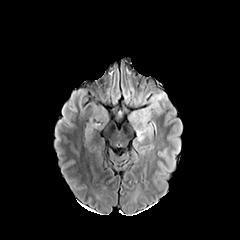
FLAIR MR.
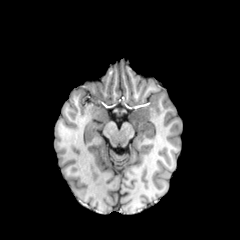
Same slice, T1-weighted MR image.
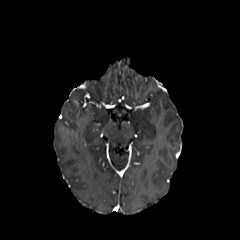
Same slice, post-contrast T1-weighted MR.
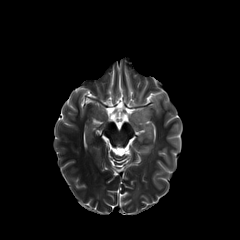
T2-weighted MRI.
- edema: (left=121, top=79, right=130, bottom=103), (left=128, top=94, right=162, bottom=153), (left=131, top=83, right=152, bottom=107)